FLAIR MR.
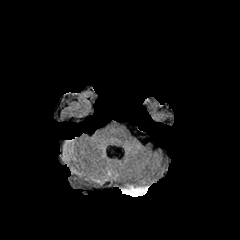
T1-weighted magnetic resonance.
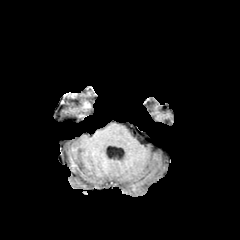
Post-contrast T1-weighted MRI.
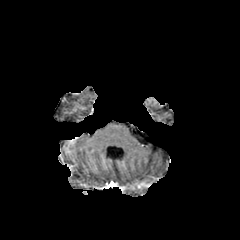
T2-weighted MRI.
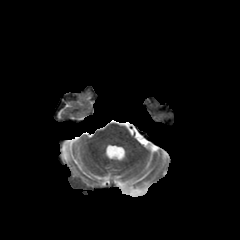
Brain
Non-enhancing tumor core at (120, 182, 146, 191).
Edema at (121, 188, 147, 196).